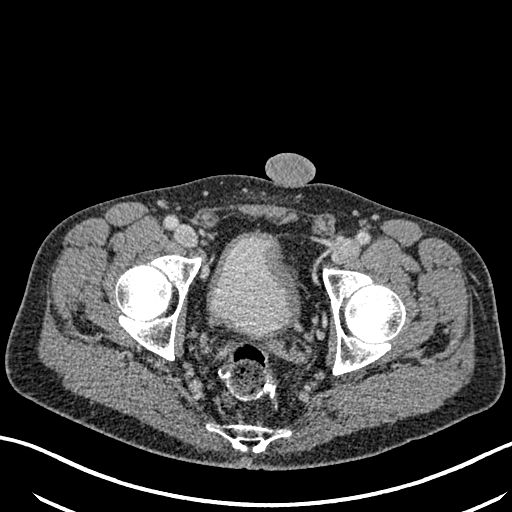 CT image
The urinary bladder is bounded by 211:233:292:334.